Image width 434 mm | Image size 512x512 | CT scan slice | Slice index 24 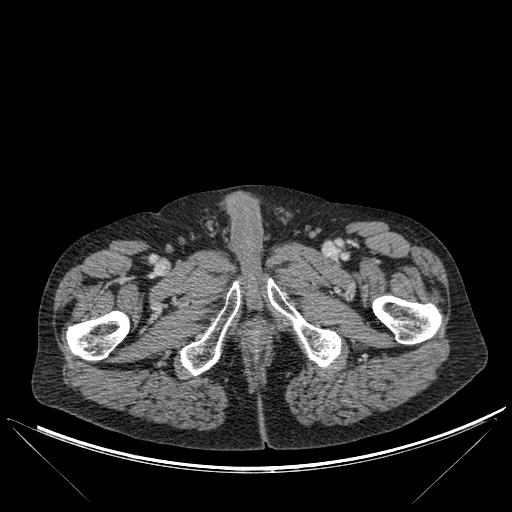

4 bone regions are located at (left=180, top=281, right=240, bottom=375), (left=372, top=295, right=441, bottom=344), (left=267, top=279, right=340, bottom=367), (left=66, top=311, right=129, bottom=360).